Computed tomography

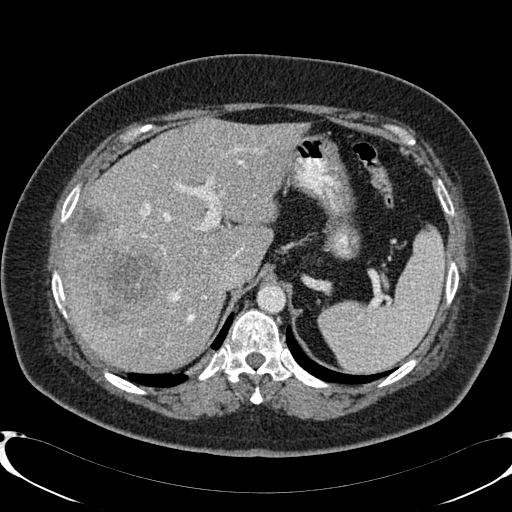 liver:
  - (left=65, top=118, right=310, bottom=369)
focal_liver_lesion:
  - (left=69, top=205, right=160, bottom=324)